FLAIR MRI.
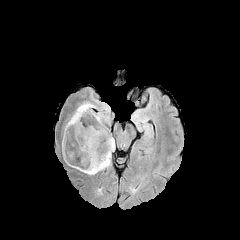
T1-weighted MRI.
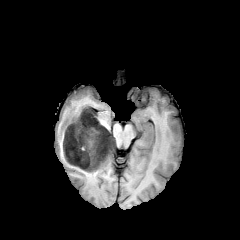
Post-contrast T1-weighted MRI.
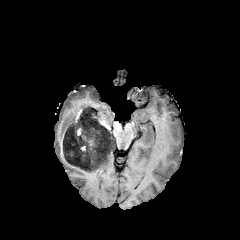
T2-weighted MR.
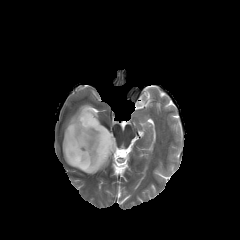
Brain
Non-enhancing tumor core: bounding box (63, 106, 115, 170).
Edema: bounding box (64, 102, 97, 135), (66, 150, 113, 174), (96, 112, 103, 122).